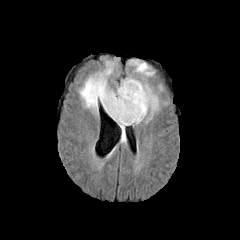
FLAIR MRI.
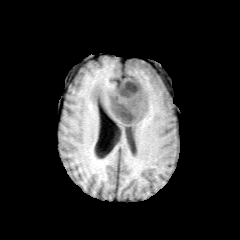
T1-weighted MRI.
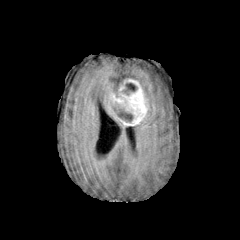
Post-contrast T1-weighted magnetic resonance of the same slice.
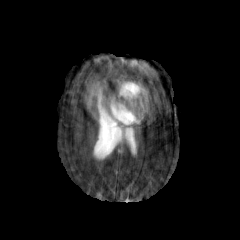
T2-weighted MR image.
Brain, 240x240 px
{
  "enhancing_tumor": [
    "region(108, 78, 148, 126)"
  ],
  "edema": [
    "region(79, 60, 126, 144)",
    "region(120, 59, 158, 119)"
  ],
  "non-enhancing_tumor_core": [
    "region(122, 83, 137, 95)",
    "region(112, 106, 133, 122)"
  ]
}